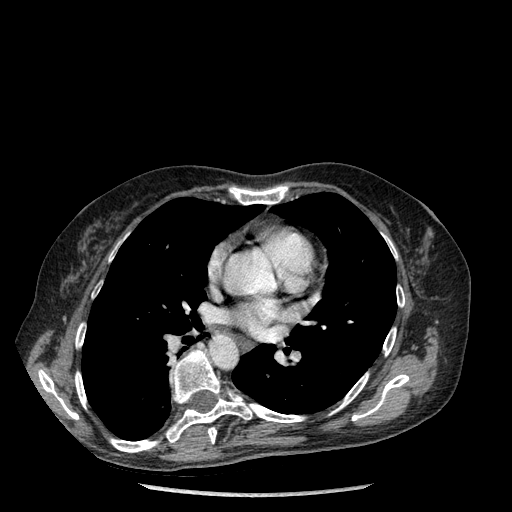

Thorax, Computed tomography
<segmentation>
  <bone>229, 185, 287, 204; 38, 369, 78, 419; 396, 285, 404, 307; 110, 439, 158, 452; 330, 372, 368, 414; 207, 427, 216, 443; 382, 233, 397, 259; 352, 374, 409, 421; 165, 349, 304, 442; 75, 372, 86, 408; 75, 323, 85, 347; 383, 327, 396, 356; 108, 236, 126, 261</bone>
  <lung>232, 193, 396, 413; 82, 197, 262, 440</lung>
</segmentation>